Prostate, 320x320
T2-weighted MR image.
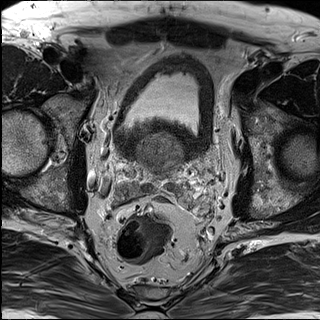
ADC magnetic resonance.
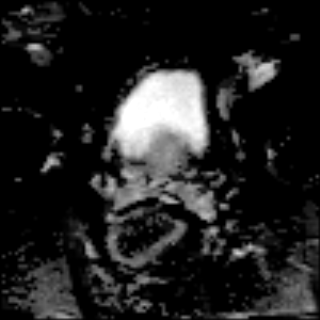
{
  "prostate_transition_zone": [
    {"x1": 134, "y1": 134, "x2": 186, "y2": 173}
  ]
}